Image size 240x240 | Slice index 107 | Field of view 240 mm wide, 1.00 mm slice spacing
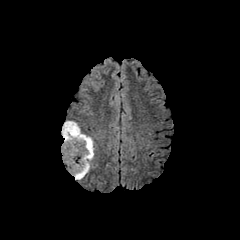
FLAIR MR.
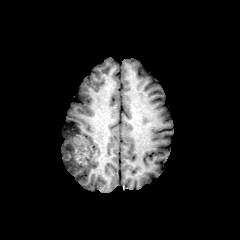
T1-weighted MR.
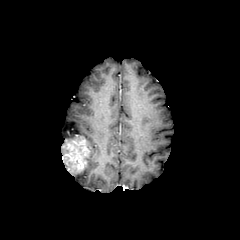
Post-contrast T1-weighted MRI.
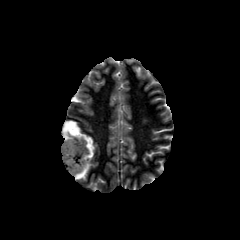
Same slice, T2-weighted MR image.
edema:
  - [x1=63, y1=120, x2=96, y2=179]
non-enhancing_tumor_core:
  - [x1=63, y1=122, x2=89, y2=163]
  - [x1=68, y1=162, x2=86, y2=176]
enhancing_tumor:
  - [x1=64, y1=140, x2=85, y2=171]